Image size 512x512. CT image. 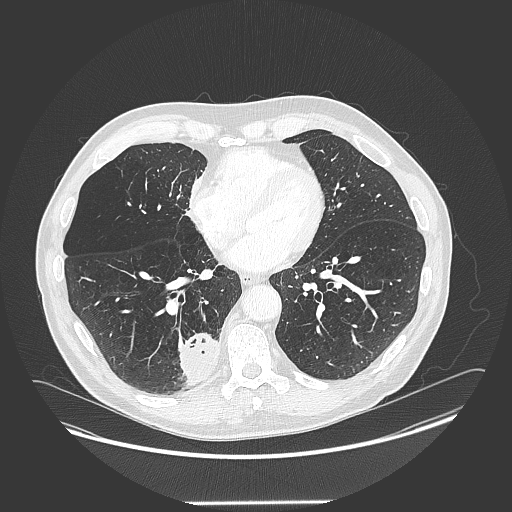

<segmentation>
  <lung_tumor><bbox>178, 333, 217, 385</bbox></lung_tumor>
</segmentation>